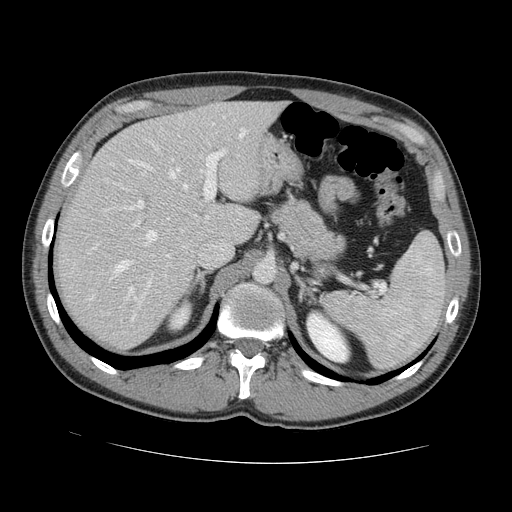

Liver. Computed tomography. Image size 512x512.

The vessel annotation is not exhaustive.
The top 15 hepatic vessel regions (of 33) appear at [238, 128, 246, 138], [204, 216, 207, 222], [114, 183, 129, 191], [132, 222, 138, 226], [199, 150, 224, 199], [86, 291, 95, 300], [114, 260, 129, 273], [102, 200, 143, 215], [169, 168, 178, 178], [90, 243, 97, 250], [125, 281, 150, 308], [126, 159, 151, 169], [130, 314, 135, 321], [142, 231, 156, 245], [150, 142, 160, 154].